FLAIR MRI.
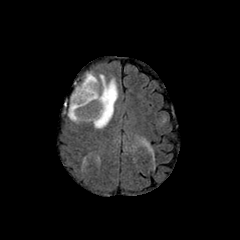
T1-weighted MRI.
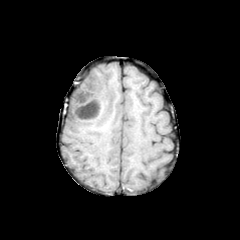
Post-contrast T1-weighted MR.
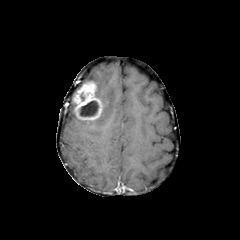
T2-weighted MR image.
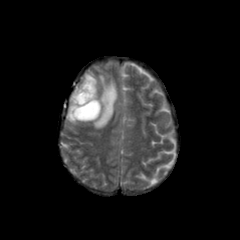
edema:
  - <bbox>77, 73, 117, 128</bbox>
  - <bbox>67, 101, 81, 122</bbox>
non-enhancing_tumor_core:
  - <bbox>77, 101, 98, 117</bbox>
enhancing_tumor:
  - <bbox>72, 81, 101, 120</bbox>